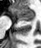

Hippocampus | MR
<segmentation>
  <anterior_hippocampus>left=12, top=7, right=34, bottom=16</anterior_hippocampus>
  <posterior_hippocampus>left=17, top=17, right=33, bottom=21</posterior_hippocampus>
</segmentation>